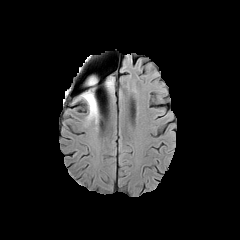
FLAIR MR.
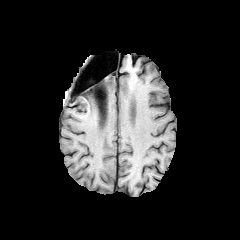
T1-weighted MR.
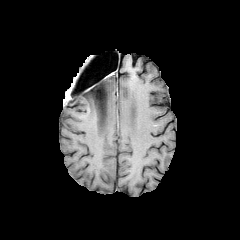
Same slice, post-contrast T1-weighted magnetic resonance.
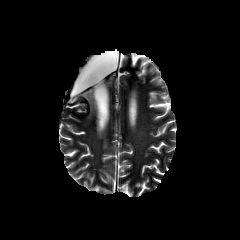
T2-weighted MR.
Head
{
  "non-enhancing_tumor_core": [
    "[89, 86, 96, 105]"
  ],
  "edema": [
    "[86, 78, 97, 89]",
    "[75, 90, 99, 124]",
    "[106, 78, 114, 93]"
  ]
}